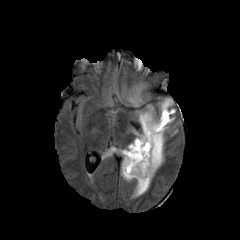
FLAIR magnetic resonance.
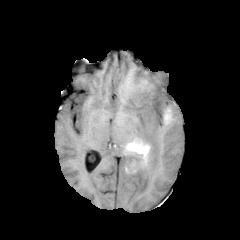
T1-weighted magnetic resonance.
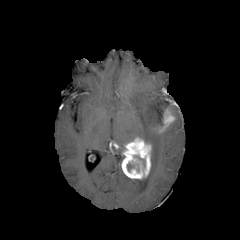
Post-contrast T1-weighted MRI of the same slice.
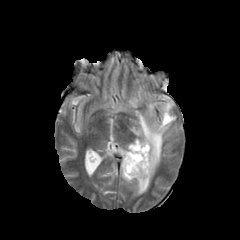
T2-weighted magnetic resonance.
Brain.
{
  "edema": [
    "134 98 177 195",
    "130 85 144 107"
  ],
  "enhancing_tumor": [
    "163 110 173 126",
    "122 139 150 179"
  ],
  "non-enhancing_tumor_core": [
    "127 162 139 170"
  ]
}